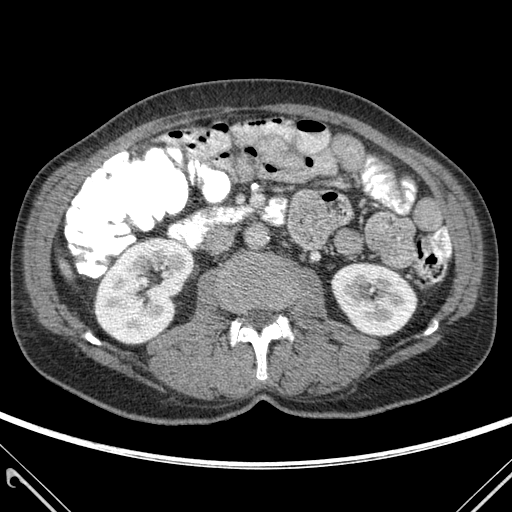

Abdomen | CT slice | 512x512 px

<segmentation>
  <bone>85,333,100,344; 425,322,437,334; 223,263,289,309; 231,316,292,379</bone>
  <kidney>95,239,187,342; 332,264,415,334</kidney>
</segmentation>